FLAIR MR.
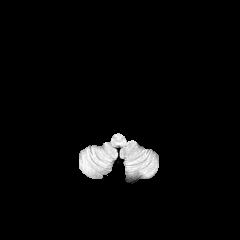
T1-weighted MR image.
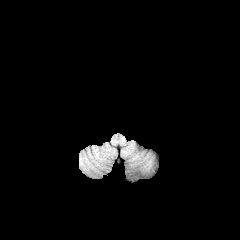
Post-contrast T1-weighted MRI.
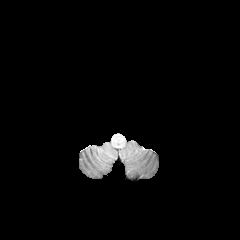
T2-weighted MR image.
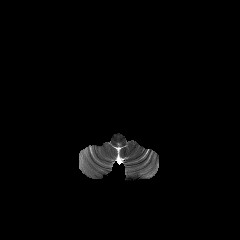
{
  "edema": [
    "rect(82, 162, 91, 171)"
  ]
}